FLAIR MR.
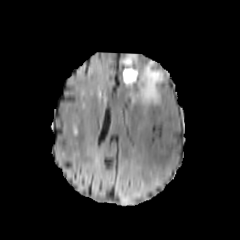
T1-weighted MRI.
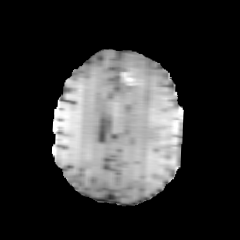
Post-contrast T1-weighted MR image.
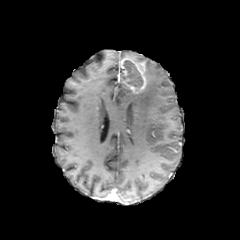
T2-weighted MR image.
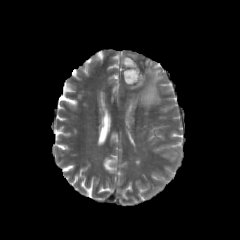
{
  "enhancing_tumor": [
    "121:57:147:92"
  ],
  "edema": [
    "125:53:140:60",
    "128:61:164:106"
  ],
  "non-enhancing_tumor_core": [
    "122:60:143:89"
  ]
}